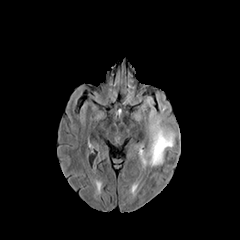
FLAIR MR image.
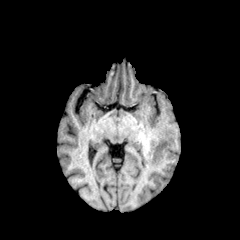
T1-weighted magnetic resonance.
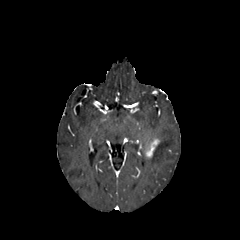
Same slice, post-contrast T1-weighted MRI.
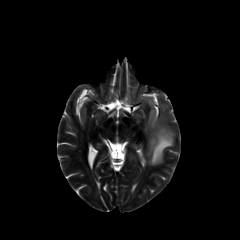
T2-weighted MR image.
Brain
The enhancing tumor is bounded by bbox(145, 133, 159, 156). The edema is located at bbox(139, 127, 174, 165).